Head; Slice index 92; 240x240
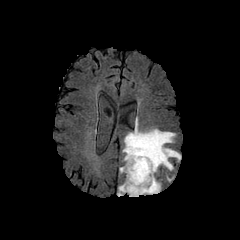
FLAIR MR image.
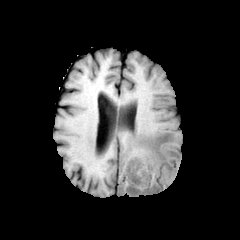
T1-weighted magnetic resonance.
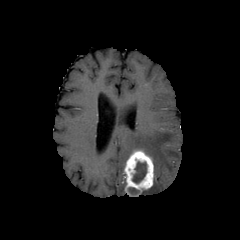
Post-contrast T1-weighted magnetic resonance of the same slice.
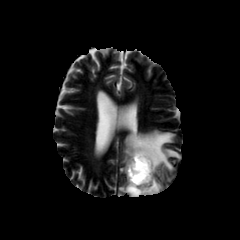
T2-weighted magnetic resonance.
edema:
  - 117,182,125,196
  - 141,177,161,194
  - 122,117,181,176
enhancing_tumor:
  - 123,148,154,196
non-enhancing_tumor_core:
  - 133,162,146,182